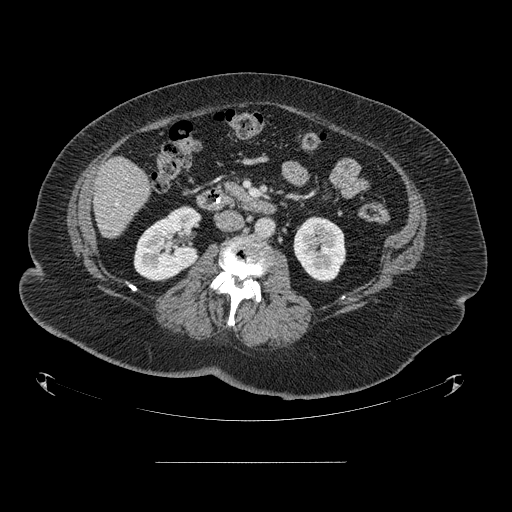

CT
Findings:
- pancreas: 225, 182, 252, 202